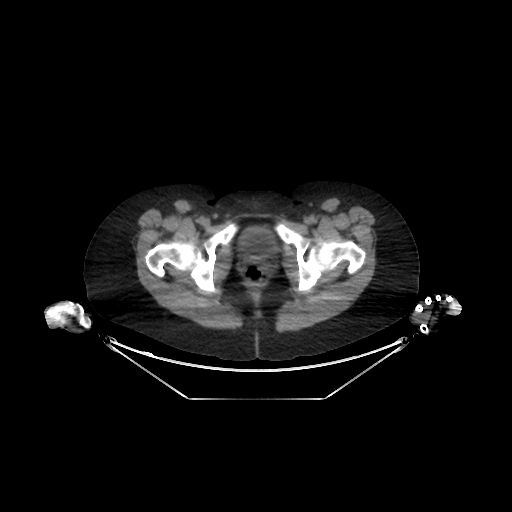
CT
Annotated regions:
* urinary bladder: {"x1": 237, "y1": 225, "x2": 281, "y2": 269}